Liver | CT | Slice 55/131 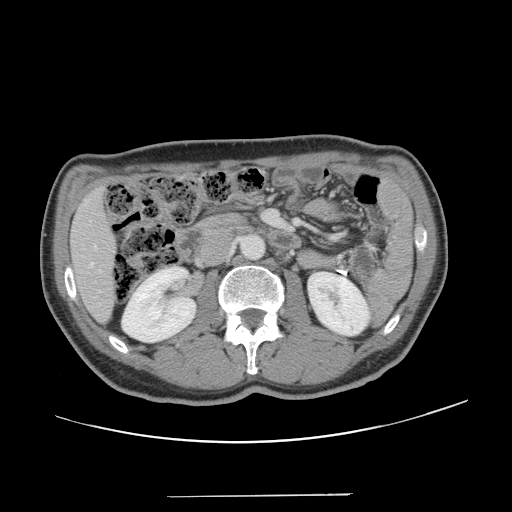
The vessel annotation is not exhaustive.
2 hepatic vessel regions are located at x1=90 y1=262 x2=94 y2=266, x1=94 y1=245 x2=96 y2=247.